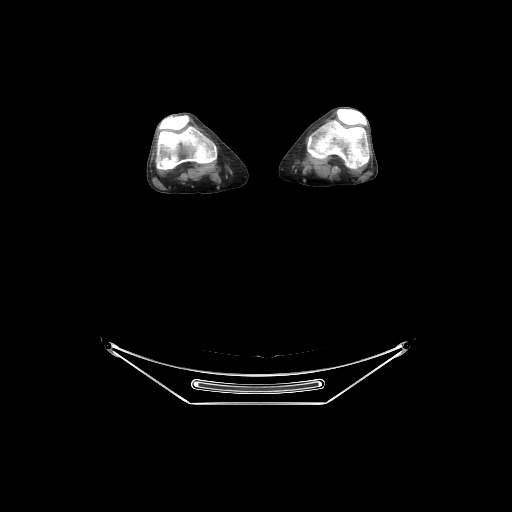 Image size 512x512. CT image.
2 bone regions are bounded by [156,115,216,170], [307,109,368,168].